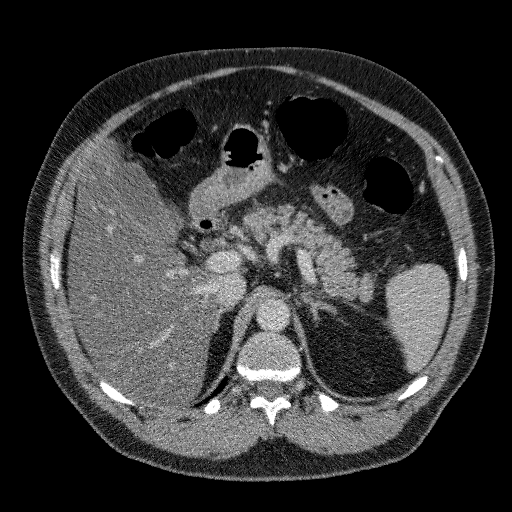 Computed tomography
liver: 68, 142, 227, 410